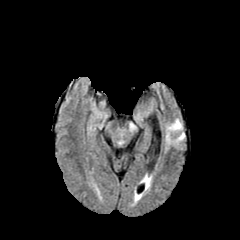
FLAIR MRI.
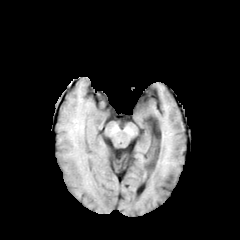
T1-weighted magnetic resonance of the same slice.
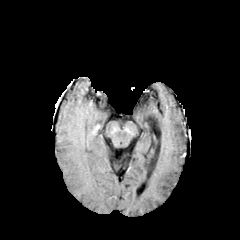
Post-contrast T1-weighted MR image.
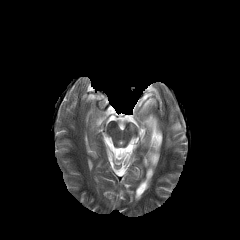
T2-weighted MRI.
Brain
Edema: bounding box [166,119,184,145].